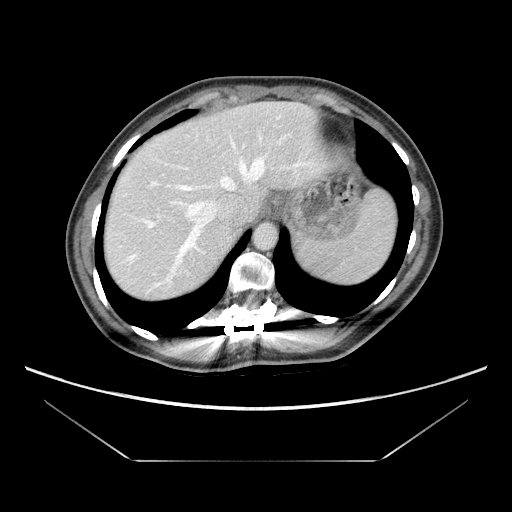

Abdomen. CT scan slice.
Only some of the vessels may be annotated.
Annotated regions:
* hepatic vessel: rect(145, 221, 153, 225); rect(174, 166, 189, 170); rect(281, 138, 282, 141); rect(237, 153, 267, 184); rect(280, 162, 308, 168); rect(232, 142, 237, 152); rect(259, 135, 260, 139); rect(155, 200, 230, 286); rect(165, 184, 198, 190); rect(200, 175, 235, 190)